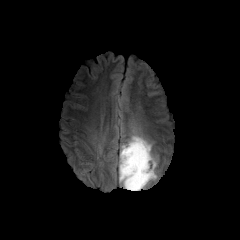
FLAIR MR.
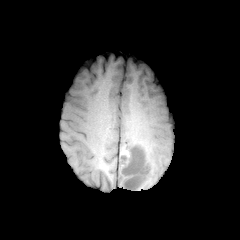
T1-weighted MRI.
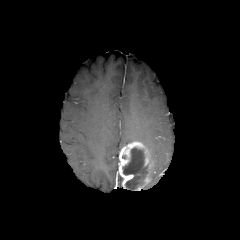
Same slice, post-contrast T1-weighted MRI.
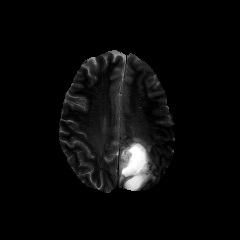
T2-weighted magnetic resonance.
240x240
Segmented structures:
* enhancing tumor: x1=119, y1=142, x2=154, y2=190
* edema: x1=120, y1=129, x2=158, y2=181
* non-enhancing tumor core: x1=123, y1=147, x2=148, y2=190